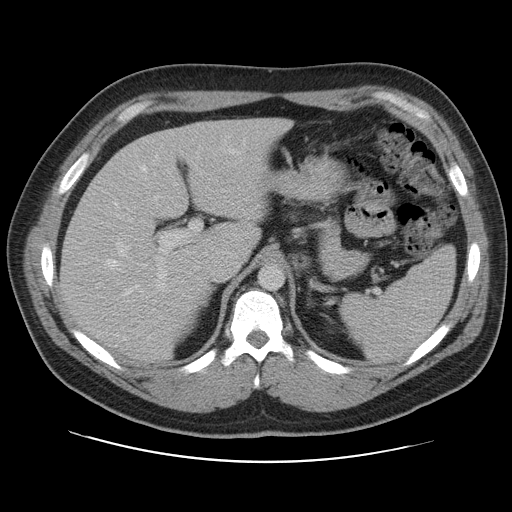

CT image; 512x512 px; Liver

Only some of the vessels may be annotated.
[15/20] hepatic vessel: 106, 259, 115, 267; 243, 247, 248, 255; 156, 256, 164, 265; 246, 198, 251, 199; 216, 223, 225, 229; 222, 233, 227, 235; 150, 224, 154, 228; 159, 220, 202, 254; 116, 243, 128, 255; 192, 179, 196, 183; 143, 264, 146, 268; 243, 204, 261, 218; 124, 289, 130, 295; 135, 285, 138, 287; 249, 223, 252, 225